CT slice; Slice 60/90
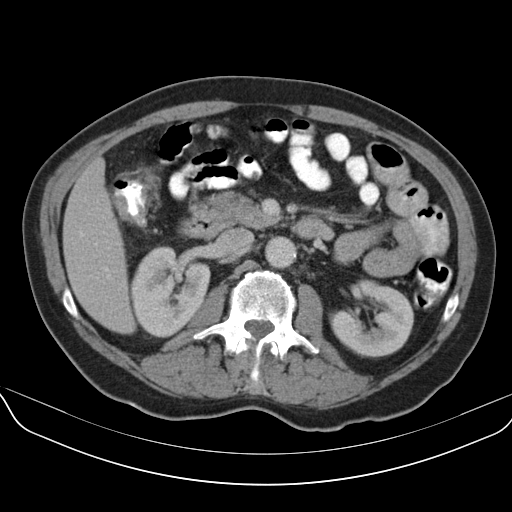
The colon tumor appears at [112, 195, 145, 222].